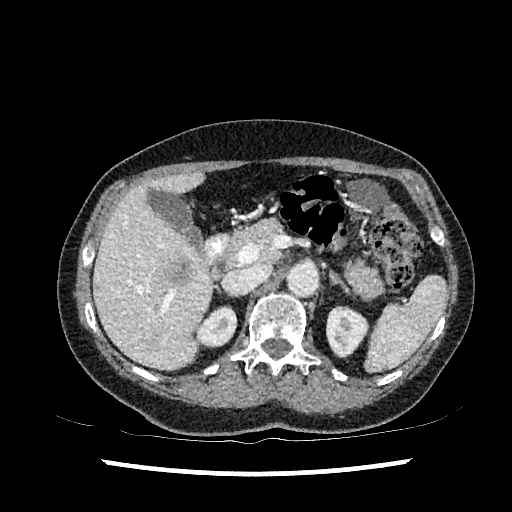 Image size 512x512, CT
Hepatic lesion = {"x1": 164, "y1": 257, "x2": 193, "y2": 285}.
Liver = {"x1": 94, "y1": 172, "x2": 211, "y2": 369}.
Kidney = {"x1": 327, "y1": 307, "x2": 366, "y2": 355}, {"x1": 198, "y1": 308, "x2": 235, "y2": 344}.